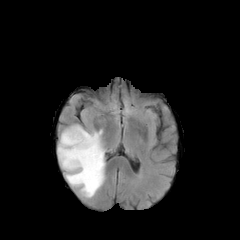
FLAIR MR.
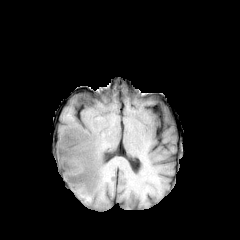
T1-weighted magnetic resonance.
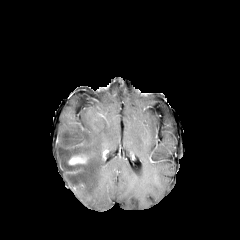
Post-contrast T1-weighted magnetic resonance of the same slice.
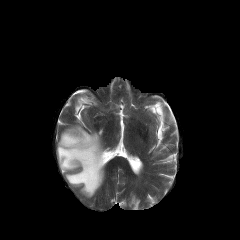
Same slice, T2-weighted magnetic resonance.
Edema: x1=57, y1=125, x2=105, y2=197.
Enhancing tumor: x1=68, y1=153, x2=90, y2=165.